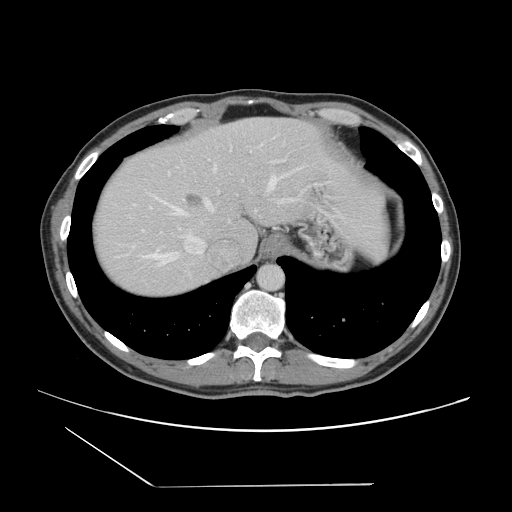
CT image, 512x512
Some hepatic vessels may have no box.
Annotated regions:
- liver tumor: 186 194 203 214
- hepatic vessel (largest 15 of 23): 181 235 188 239, 326 182 331 183, 271 159 285 162, 306 185 309 188, 205 198 214 211, 276 199 292 203, 163 201 184 214, 198 249 203 252, 201 243 204 246, 189 232 191 235, 261 143 263 145, 330 212 343 222, 282 166 302 176, 214 164 216 169, 269 175 280 188